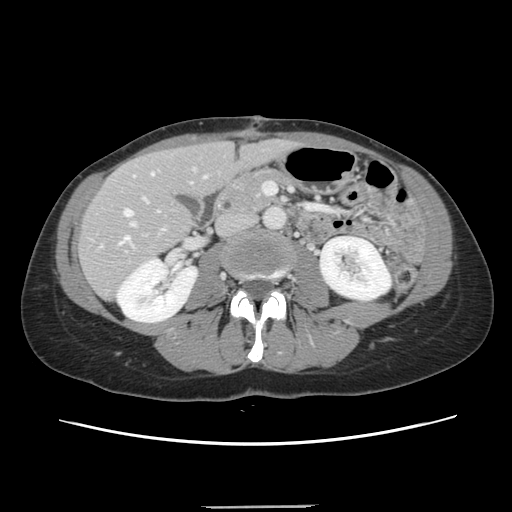
512x512; Computed tomography; Liver

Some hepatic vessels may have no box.
Hepatic vessel at <box>142,197,148,202</box>, <box>124,209,131,215</box>, <box>119,236,132,246</box>, <box>162,228,164,229</box>, <box>130,222,135,225</box>, <box>192,168,194,169</box>, <box>203,175,206,177</box>.